CT image. Slice 53 of 113. Abdomen.

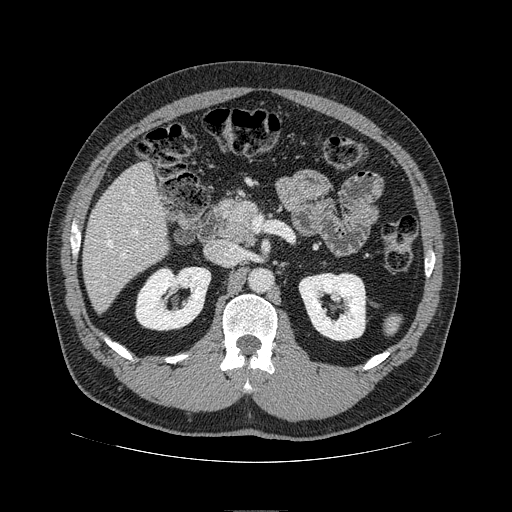
Segmented structures:
* pancreas: [222,200,256,243]